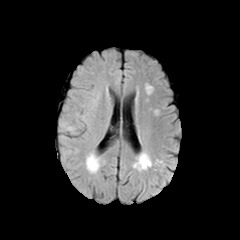
FLAIR MRI.
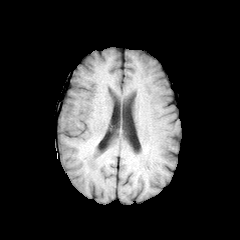
T1-weighted MR of the same slice.
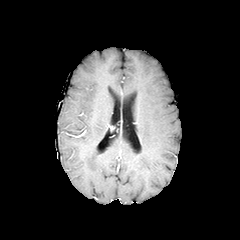
Post-contrast T1-weighted MRI.
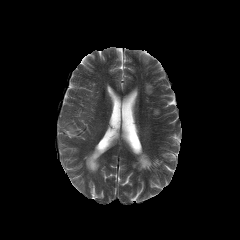
T2-weighted magnetic resonance of the same slice.
240x240
The edema is bounded by x1=61 y1=123 x2=75 y2=133.